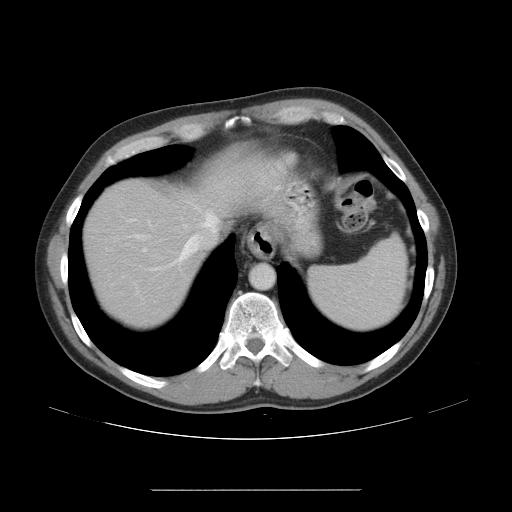
512x512 px. CT image. Abdomen.

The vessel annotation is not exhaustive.
4 hepatic vessel regions are bounded by 152, 235, 197, 270; 142, 248, 145, 251; 129, 218, 135, 221; 135, 234, 144, 238.